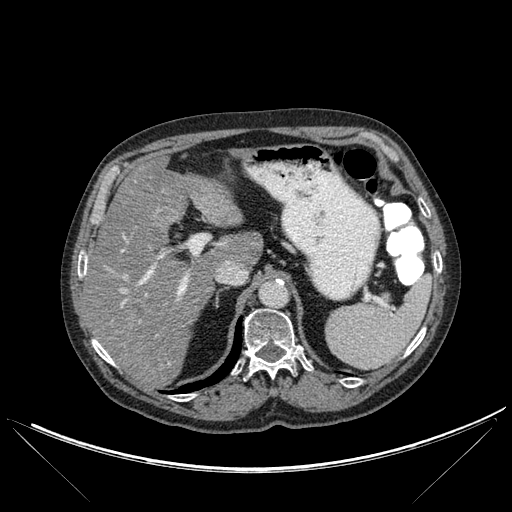

CT.
The lung appears at (167, 319, 241, 393). 9 bone regions are bounded by (92, 339, 114, 364), (419, 199, 430, 216), (433, 252, 442, 272), (78, 256, 86, 276), (404, 328, 425, 356), (340, 377, 362, 387), (244, 309, 312, 378), (232, 360, 243, 374), (171, 394, 194, 401). The liver lesion is located at (133, 302, 143, 316). 2 liver regions are located at (229, 149, 243, 156), (85, 157, 263, 388).